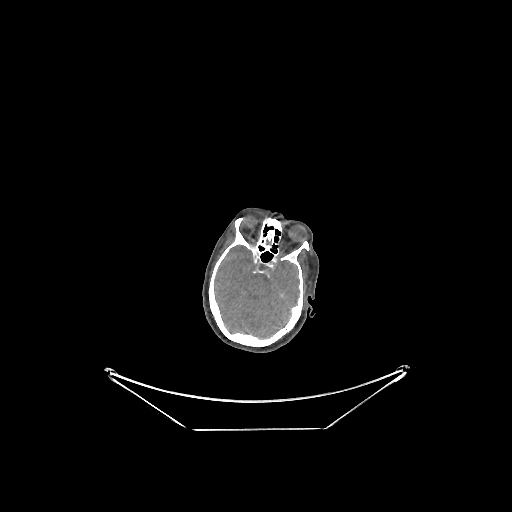
Head | CT scan slice

Segmented structures:
- brain: box=[214, 245, 299, 338]